Field of view 400 mm wide, 1.37 mm slice spacing, MRI slice
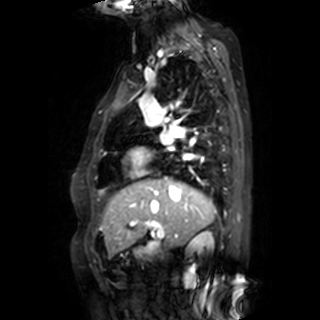
left_atrium:
  - 160,137,171,144